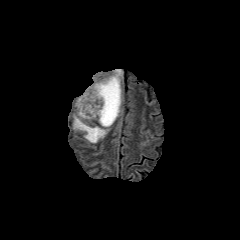
FLAIR magnetic resonance.
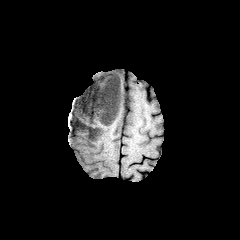
T1-weighted magnetic resonance.
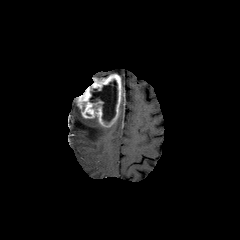
Post-contrast T1-weighted MR of the same slice.
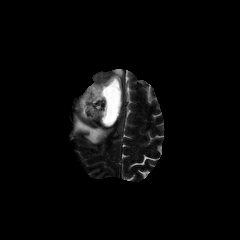
T2-weighted MR.
240x240 | Brain
Findings:
- enhancing tumor: [76,73,122,127]
- non-enhancing tumor core: [90,80,117,122]
- edema: [73,103,109,143], [112,69,123,81]